240x240. Head.
FLAIR magnetic resonance.
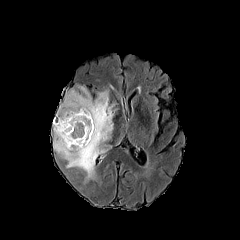
T1-weighted MRI.
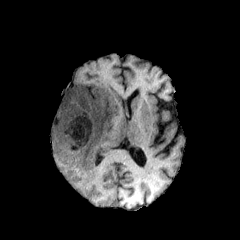
Post-contrast T1-weighted MR.
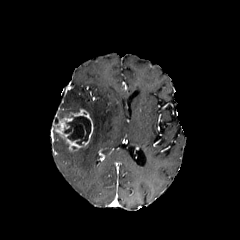
T2-weighted MR.
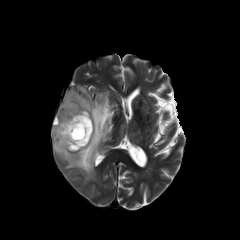
The enhancing tumor appears at box=[53, 108, 93, 151]. The non-enhancing tumor core is bounded by box=[64, 116, 91, 144]. The edema is located at box=[53, 84, 116, 183].